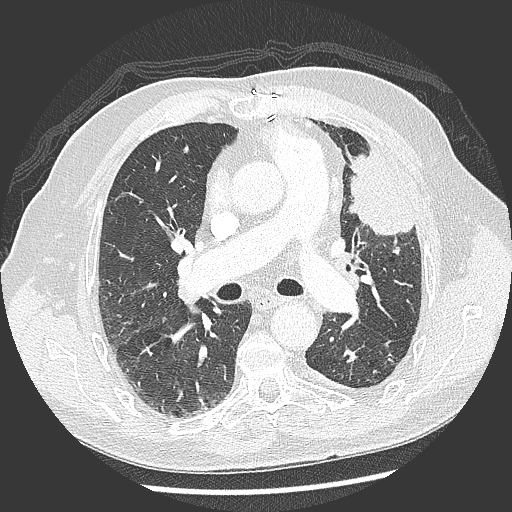

Computed tomography | 512x512 px
Findings:
• lung tumor: 349:147:414:234